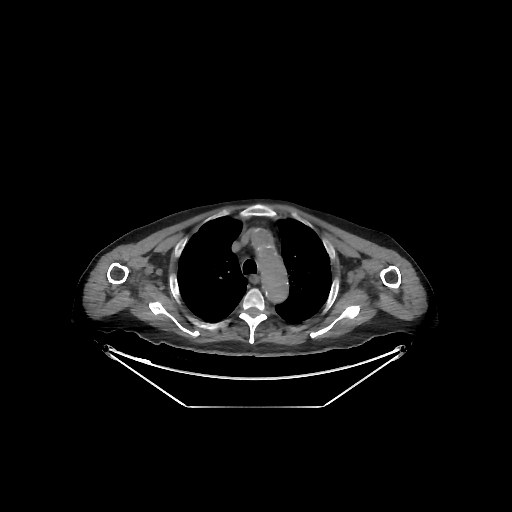

CT scan slice | Chest
lung: <box>275,218,331,324</box>, <box>177,216,256,322</box> | bone: <box>310,305,359,337</box>, <box>170,276,178,299</box>, <box>325,280,338,310</box>, <box>380,266,400,288</box>, <box>241,205,275,215</box>, <box>239,289,268,343</box>, <box>107,263,128,283</box>, <box>149,301,199,336</box>